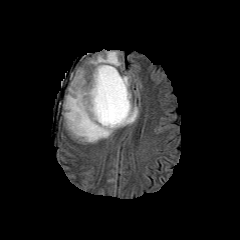
FLAIR MR.
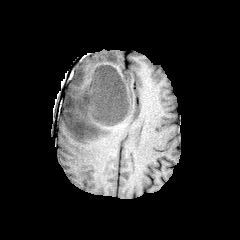
T1-weighted MR.
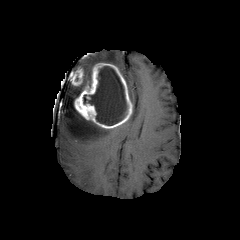
Post-contrast T1-weighted MRI of the same slice.
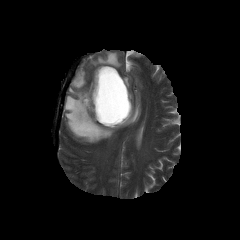
T2-weighted MR of the same slice.
2 edema regions appear at <bbox>80, 50, 123, 82</bbox>, <bbox>62, 75, 138, 143</bbox>. The enhancing tumor appears at <bbox>71, 63, 132, 128</bbox>. The non-enhancing tumor core is at <bbox>89, 66, 127, 125</bbox>.